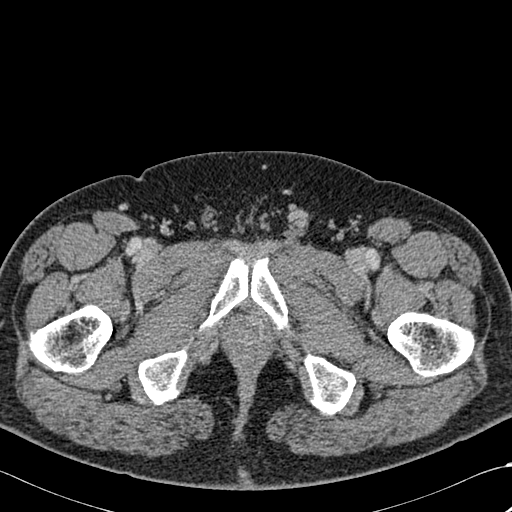
CT scan slice
Bone: [387,312,473,376], [304,354,355,414], [202,258,287,328], [138,349,186,404], [30,305,112,372].